FLAIR MRI.
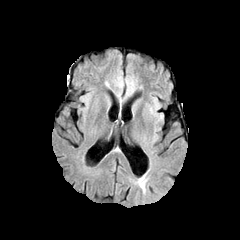
T1-weighted MR.
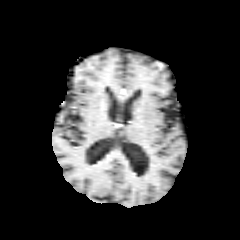
Post-contrast T1-weighted MR.
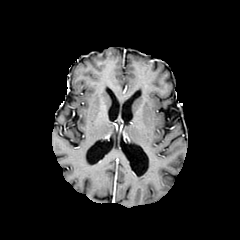
T2-weighted MRI.
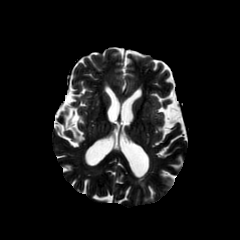
Brain
Edema = x1=136, y1=174, x2=147, y2=193.